FLAIR MRI.
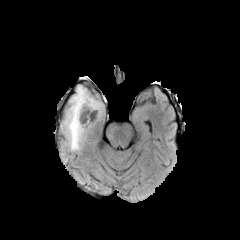
T1-weighted MR image.
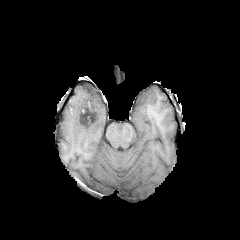
Post-contrast T1-weighted MR.
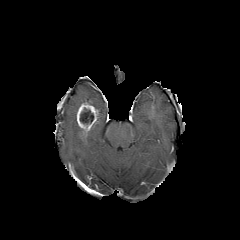
T2-weighted MR.
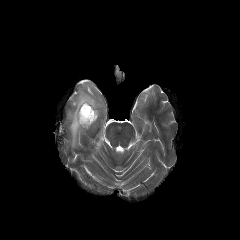
{"enhancing_tumor": ["<bbox>76, 100, 95, 131</bbox>"], "non-enhancing_tumor_core": ["<bbox>80, 108, 97, 127</bbox>"], "edema": ["<bbox>64, 86, 104, 150</bbox>"]}